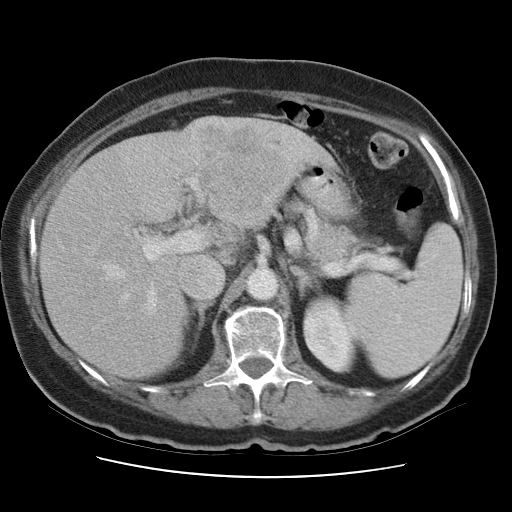

Abdomen | Image size 512x512 | CT scan slice

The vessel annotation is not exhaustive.
<segmentation>
  <liver_tumor>196 123 288 210</liver_tumor>
  <hepatic_vessel>133 230 204 260, 84 258 93 265, 88 240 100 255, 148 283 155 308, 105 262 125 278, 124 286 129 292</hepatic_vessel>
</segmentation>